CT scan slice. Liver. Slice 25/49.
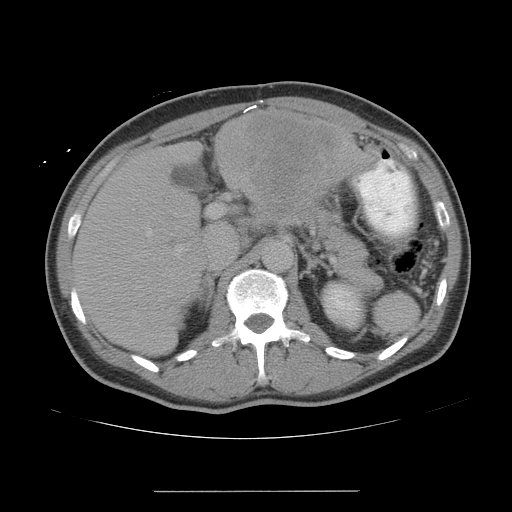 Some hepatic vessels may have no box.
Liver tumor: 216,112,373,216.
Hepatic vessel: 135,285,142,289; 174,244,181,257; 147,229,151,236; 185,244,190,249; 152,258,154,260; 194,238,196,240; 208,209,209,214; 149,240,151,242; 134,255,137,258; 167,247,168,249.